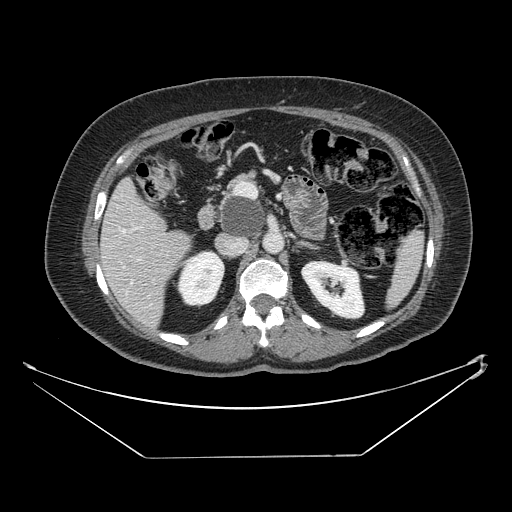 CT image.
Annotated regions:
- pancreatic tumor: <bbox>221, 197, 264, 236</bbox>
- pancreas: <bbox>227, 229, 262, 238</bbox>, <bbox>212, 170, 266, 227</bbox>